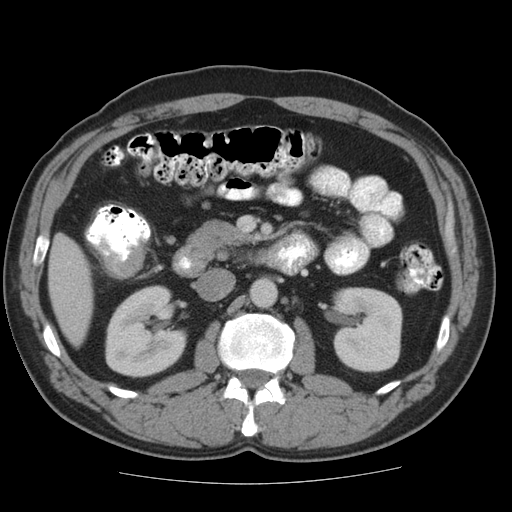

CT
* colon tumor: [104,246,144,275]